Liver, Field of view 415x415 mm, CT image

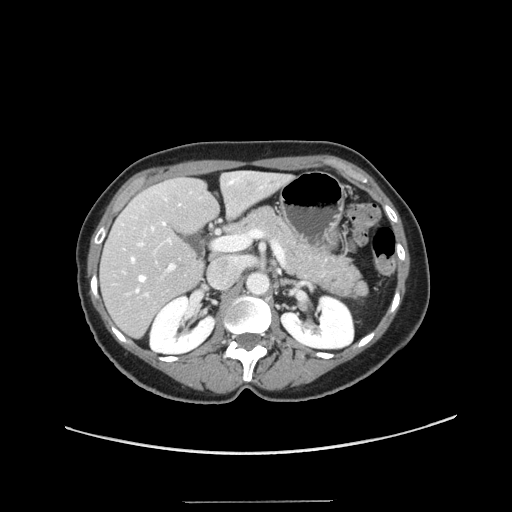

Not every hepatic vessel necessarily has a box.
{
  "hepatic_vessel": [
    "(168, 264, 174, 270)",
    "(135, 288, 138, 291)",
    "(139, 275, 145, 280)",
    "(216, 237, 248, 249)",
    "(151, 226, 153, 229)",
    "(139, 241, 143, 244)",
    "(168, 238, 170, 241)",
    "(145, 293, 147, 295)",
    "(163, 222, 165, 224)",
    "(131, 255, 135, 261)"
  ]
}